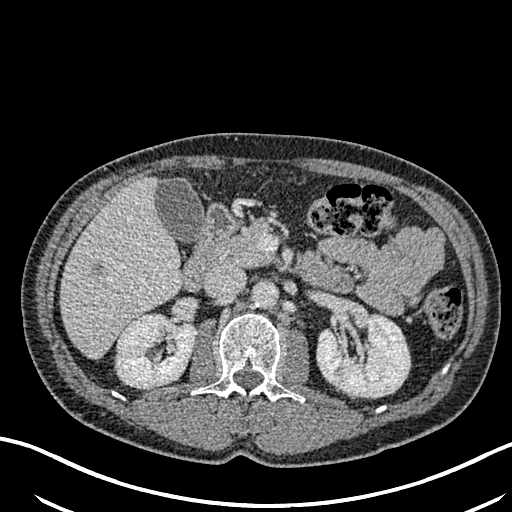
Computed tomography
<segmentation>
  <liver>bbox=[62, 178, 181, 358]</liver>
  <focal_liver_lesion>bbox=[89, 260, 104, 278]</focal_liver_lesion>
  <kidney>bbox=[117, 315, 195, 387]; bbox=[317, 309, 409, 396]</kidney>
</segmentation>